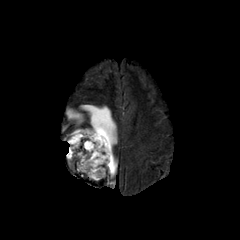
FLAIR MR.
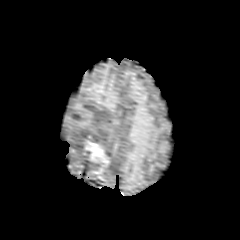
T1-weighted MRI.
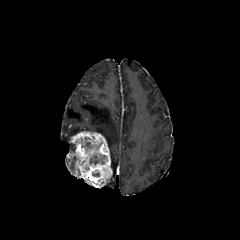
Post-contrast T1-weighted MRI.
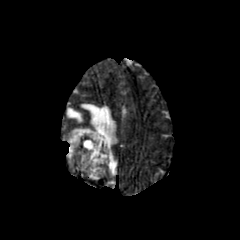
Same slice, T2-weighted MR.
240x240 px; Brain
Segmented structures:
* enhancing tumor: box=[66, 129, 112, 187]
* edema: box=[80, 104, 117, 148]; box=[66, 109, 82, 122]; box=[112, 150, 117, 176]